Slice 548 of 751 | CT | Abdomen
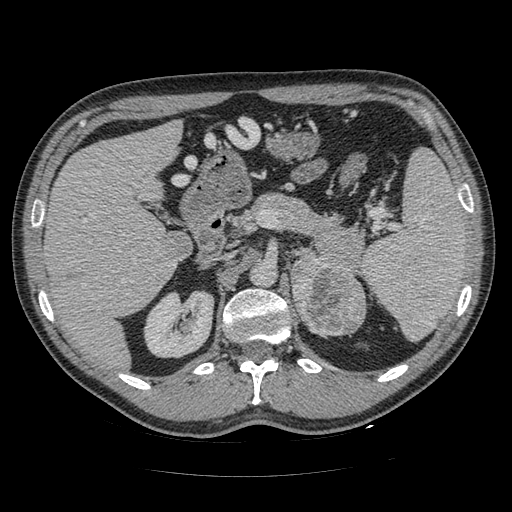 The pancreatic tumor is at region(291, 256, 365, 335). The pancreas is at region(248, 193, 363, 278).